240x240. Head. Slice index 121.
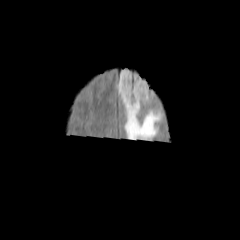
FLAIR magnetic resonance.
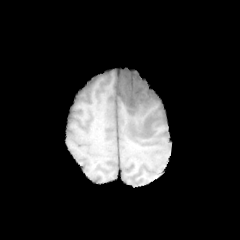
Same slice, T1-weighted MR image.
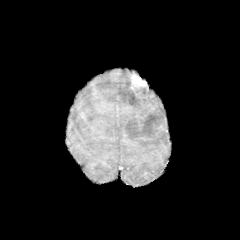
Post-contrast T1-weighted MRI.
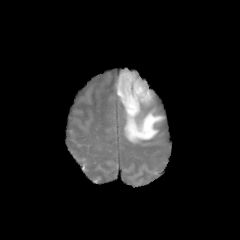
T2-weighted MR image.
<segmentation>
  <enhancing_tumor>127,72,148,92</enhancing_tumor>
  <edema>116,70,165,142</edema>
</segmentation>